Slice 82/144, CT slice 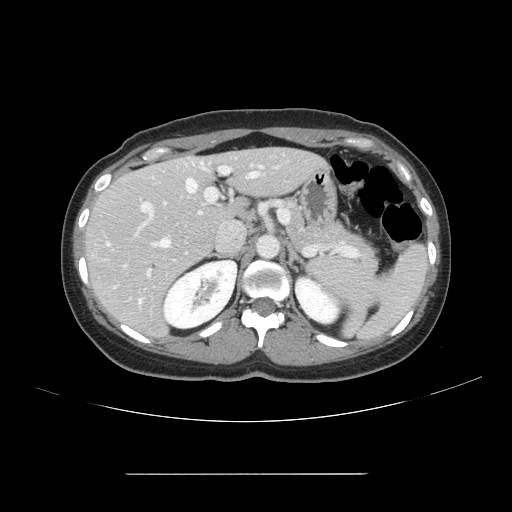 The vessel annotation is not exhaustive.
<segmentation>
  <hepatic_vessel>(x1=106, y1=242, x2=109, y2=245), (x1=247, y1=172, x2=258, y2=177), (x1=139, y1=299, x2=141, y2=303), (x1=259, y1=165, x2=262, y2=168), (x1=186, y1=179, x2=196, y2=192), (x1=199, y1=211, x2=201, y2=213), (x1=153, y1=239, x2=169, y2=246), (x1=201, y1=162, x2=202, y2=164), (x1=141, y1=202, x2=152, y2=217)</hepatic_vessel>
</segmentation>